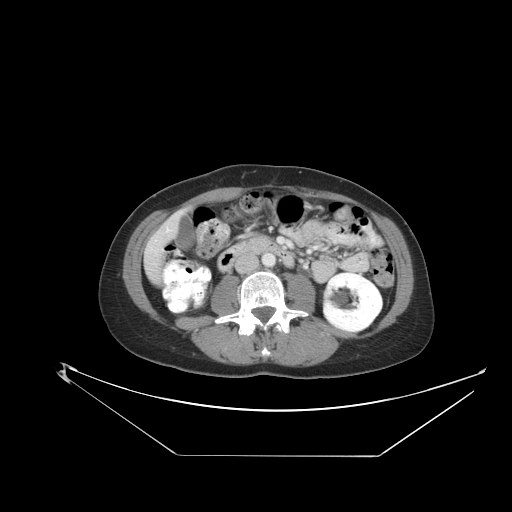

512x512 px; CT image

<segmentation>
  <pancreas>(left=244, top=236, right=268, bottom=254)</pancreas>
</segmentation>